Image size 240x240
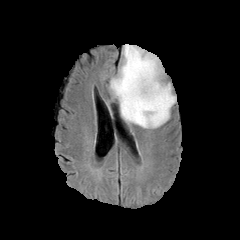
FLAIR MR.
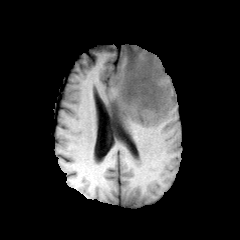
Same slice, T1-weighted MRI.
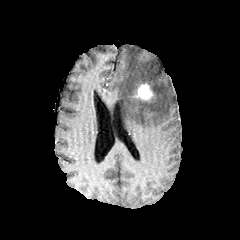
Post-contrast T1-weighted MR.
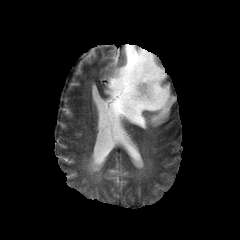
Same slice, T2-weighted MR.
The enhancing tumor is located at box=[132, 82, 154, 101]. The edema is bounded by box=[107, 44, 176, 128].